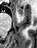 Magnetic resonance; Medial temporal lobe
Anterior hippocampus: bounding box [18, 7, 22, 15].